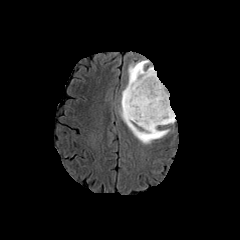
FLAIR magnetic resonance.
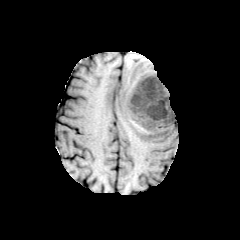
T1-weighted MR image.
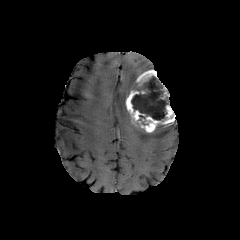
Post-contrast T1-weighted MR of the same slice.
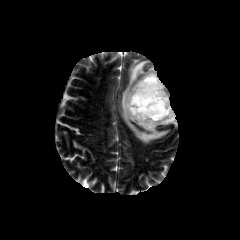
Same slice, T2-weighted MR.
The edema is at (115,59,170,144). 3 enhancing tumor regions appear at (136,70,158,86), (126,90,175,133), (159,81,169,101). The non-enhancing tumor core lies within (131,76,169,120).